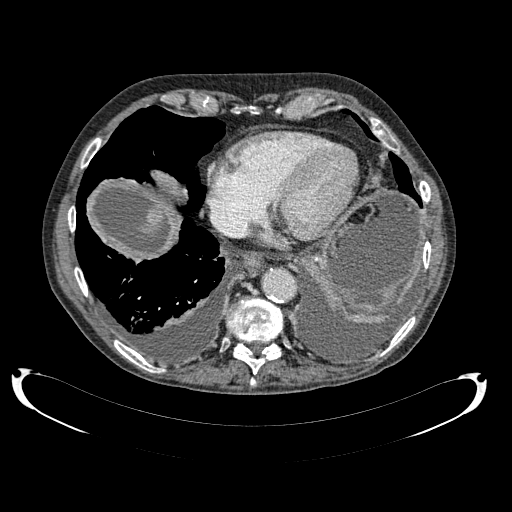
512x512. CT scan slice. Liver.

The liver is at 144,209,161,230.